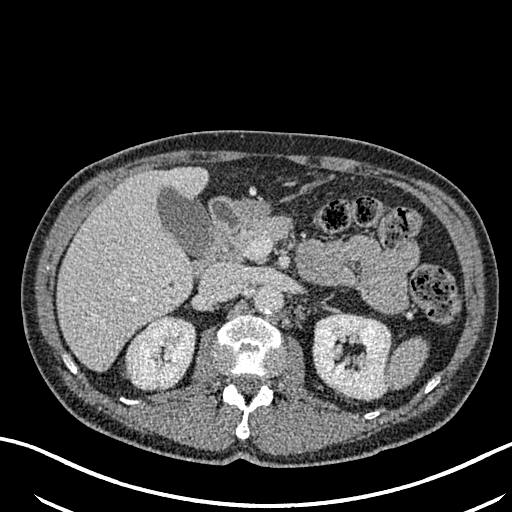

512x512. Abdomen. CT image.
Liver: [57, 169, 206, 370].
Kidney: [314, 315, 390, 395], [127, 317, 194, 387].